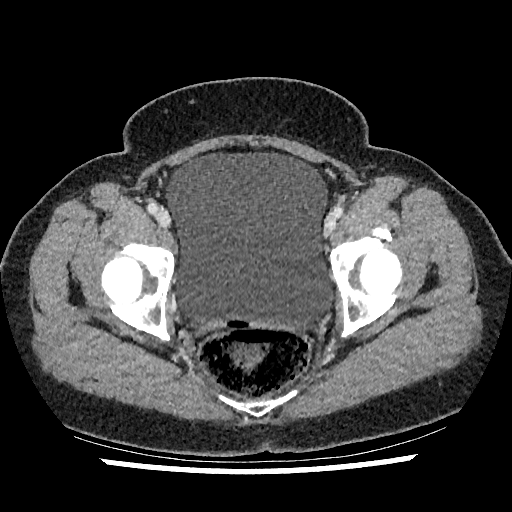
Pelvis; CT scan slice

The urinary bladder is at bbox=[166, 152, 333, 331].